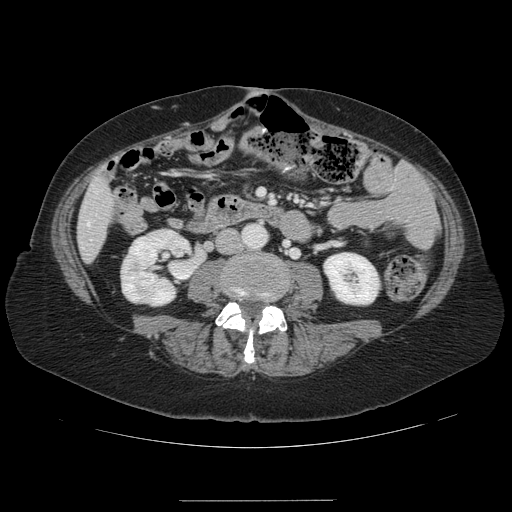

CT slice
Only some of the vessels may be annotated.
The hepatic vessel is at [x1=87, y1=222, x2=89, y2=224].